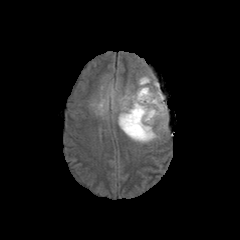
FLAIR MR.
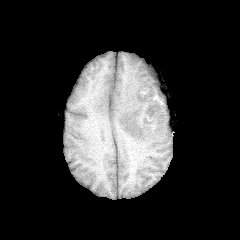
T1-weighted MR.
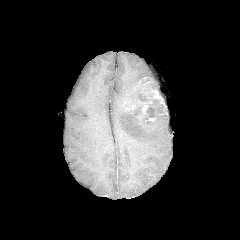
Post-contrast T1-weighted magnetic resonance of the same slice.
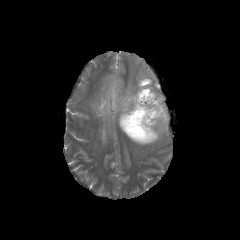
T2-weighted magnetic resonance.
Head.
Non-enhancing tumor core — (left=118, top=77, right=166, bottom=133).
Edema — (left=155, top=83, right=165, bottom=105), (left=94, top=82, right=168, bottom=144).
Enhancing tumor — (left=139, top=103, right=148, bottom=113).